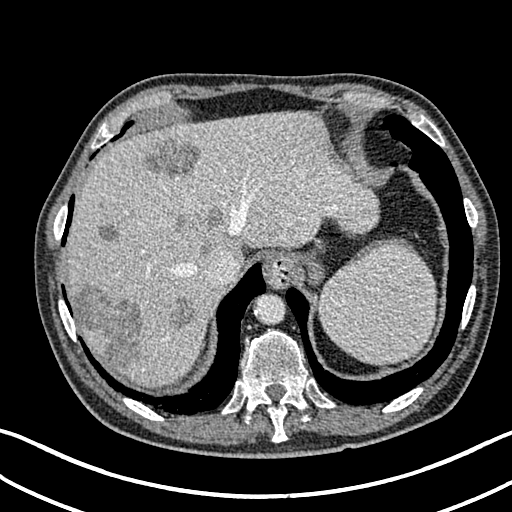 512x512 px; CT image
Liver at 79, 327, 104, 357; 64, 111, 379, 386.
Liver lesion at 167, 297, 196, 329; 73, 283, 143, 367; 176, 220, 189, 231; 100, 220, 117, 240; 146, 140, 199, 176; 204, 208, 223, 229.